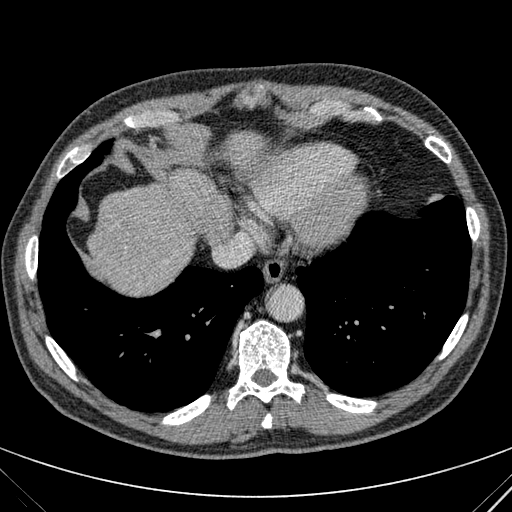

Computed tomography. 512x512. Liver = [221, 131, 263, 172], [90, 170, 231, 293].